512x512. Liver. CT image.
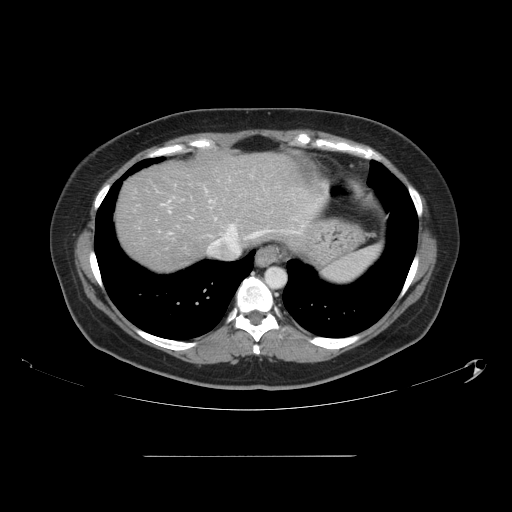
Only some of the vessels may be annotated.
2 hepatic vessel regions are bounded by <bbox>249, 230, 266, 237</bbox>, <bbox>229, 224, 236, 235</bbox>.